FLAIR MRI.
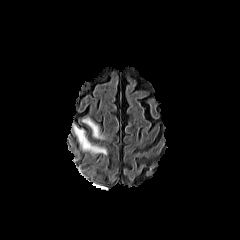
T1-weighted MR image.
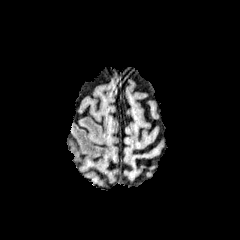
Post-contrast T1-weighted MRI.
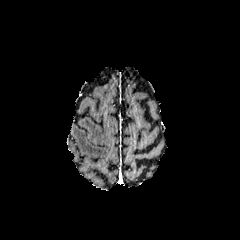
T2-weighted MRI.
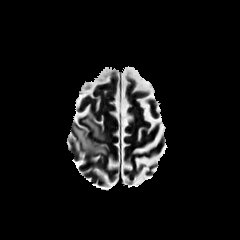
* edema: (left=82, top=117, right=105, bottom=139), (left=72, top=123, right=107, bottom=154)